Computed tomography | Liver
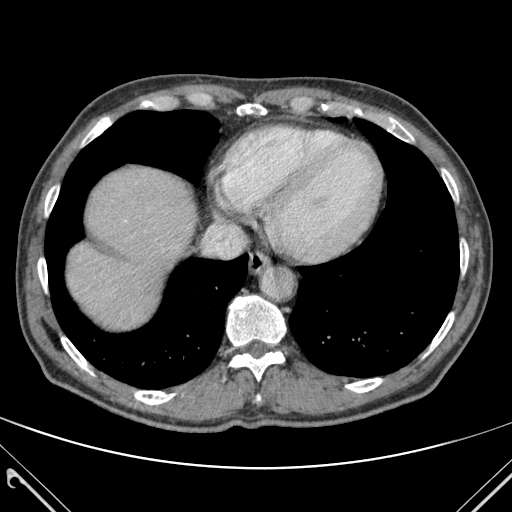
bone:
  - bbox=[378, 116, 413, 141]
  - bbox=[61, 337, 93, 374]
  - bbox=[83, 117, 110, 143]
  - bbox=[426, 313, 453, 355]
  - bbox=[45, 184, 58, 215]
  - bbox=[38, 257, 47, 292]
  - bbox=[229, 352, 284, 380]
  - bbox=[135, 391, 174, 404]
  - bbox=[227, 296, 285, 345]
  - bbox=[345, 378, 381, 392]
  - bbox=[460, 241, 468, 272]
  - bbox=[442, 169, 458, 199]
  - bbox=[237, 104, 266, 114]
lung:
  - bbox=[45, 110, 247, 388]
  - bbox=[289, 118, 459, 376]
liver:
  - bbox=[67, 168, 195, 330]